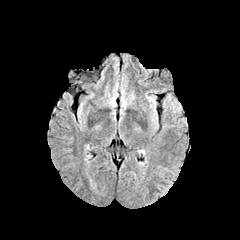
FLAIR MRI.
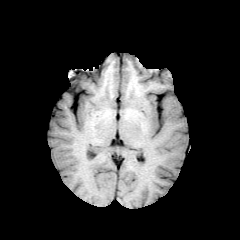
T1-weighted MR.
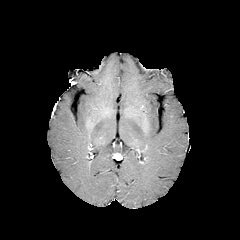
Post-contrast T1-weighted MR.
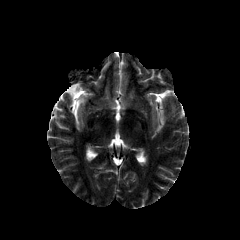
T2-weighted magnetic resonance.
Brain.
edema:
  - 163, 94, 181, 114
  - 148, 98, 157, 125